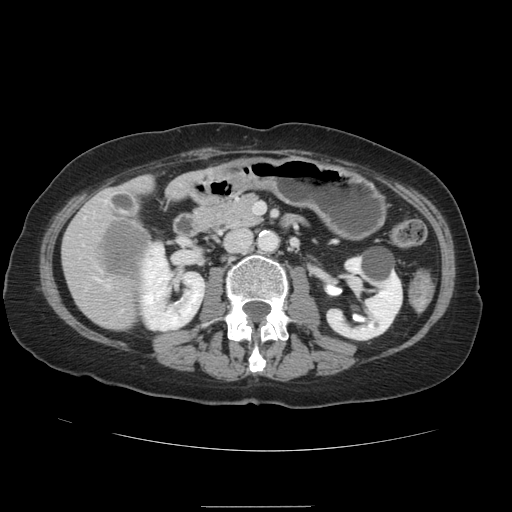 CT slice, Liver
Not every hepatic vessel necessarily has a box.
2 hepatic vessel regions are bounded by x1=105, y1=285, x2=108, y2=287; x1=94, y1=278, x2=97, y2=280. The liver tumor is bounded by x1=101, y1=216, x2=148, y2=281.